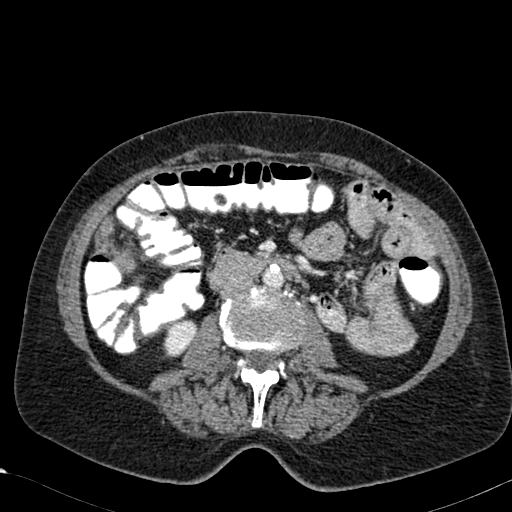

Image size 512x512. Computed tomography.
* kidney: <bbox>162, 314, 200, 356</bbox>
* liver: <bbox>118, 255, 130, 266</bbox>